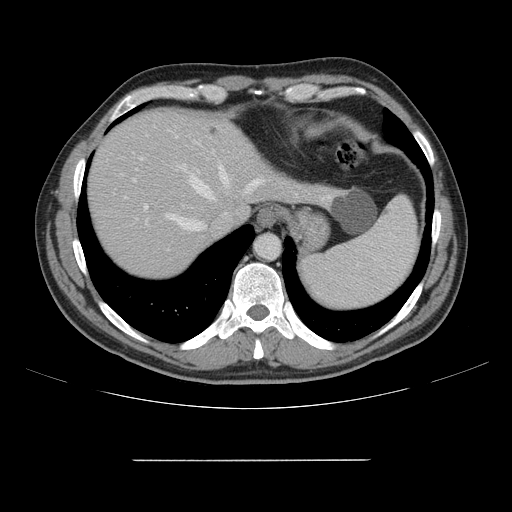
CT image | Abdomen | Image size 512x512

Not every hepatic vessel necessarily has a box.
Segmented structures:
• hepatic vessel: (x1=195, y1=223, x2=205, y2=230), (x1=246, y1=178, x2=262, y2=191), (x1=140, y1=157, x2=142, y2=158), (x1=146, y1=221, x2=147, y2=224), (x1=132, y1=179, x2=135, y2=180), (x1=165, y1=213, x2=188, y2=228), (x1=144, y1=205, x2=146, y2=209), (x1=219, y1=166, x2=227, y2=183), (x1=176, y1=136, x2=177, y2=137), (x1=125, y1=197, x2=127, y2=198), (x1=212, y1=150, x2=213, y2=153), (x1=196, y1=142, x2=200, y2=145)